Slice index 49, Abdomen, CT image 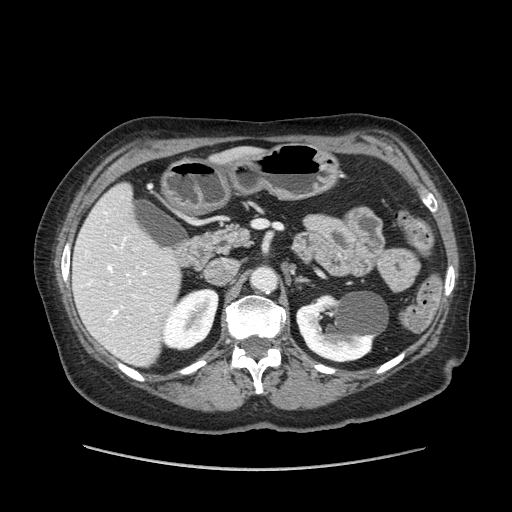

<segmentation>
  <pancreas>(x1=210, y1=226, x2=251, y2=253)</pancreas>
</segmentation>